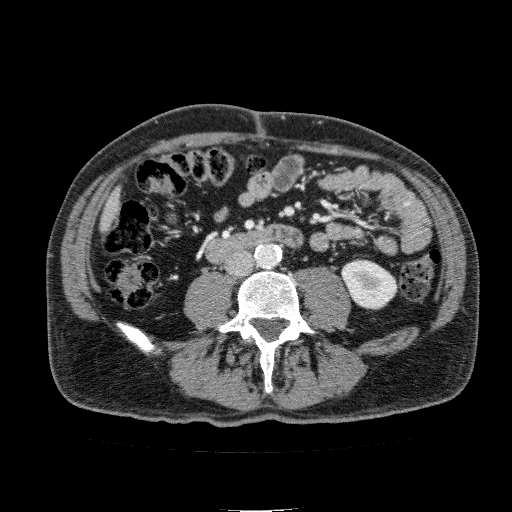 512x512 px | CT
liver: region(100, 184, 122, 237) | kidney: region(342, 261, 396, 308)